Head; Image width 240 mm; Slice 101/155
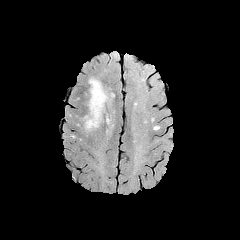
FLAIR MRI.
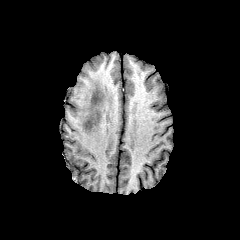
T1-weighted MR.
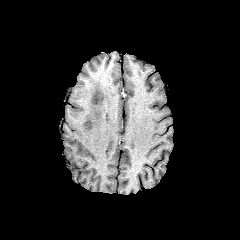
Post-contrast T1-weighted MR image of the same slice.
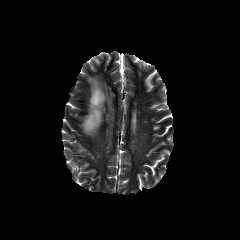
T2-weighted MR.
Edema: (83,76,109,134).
Non-enhancing tumor core: (84,116,93,128).